FLAIR MRI.
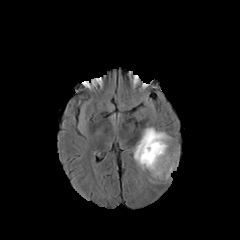
T1-weighted MRI.
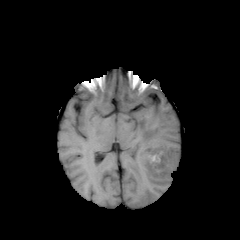
Post-contrast T1-weighted MRI.
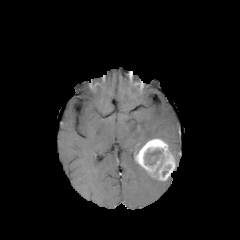
T2-weighted MR.
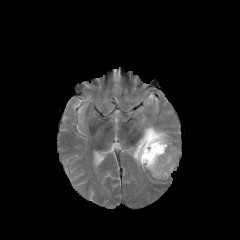
Brain
3 non-enhancing tumor core regions appear at x1=146 y1=150 x2=161 y2=164, x1=142 y1=137 x2=167 y2=146, x1=168 y1=143 x2=177 y2=167. 2 edema regions are bounded by x1=173 y1=146 x2=179 y2=163, x1=130 y1=125 x2=173 y2=152. The enhancing tumor lies within x1=134 y1=138 x2=175 y2=181.